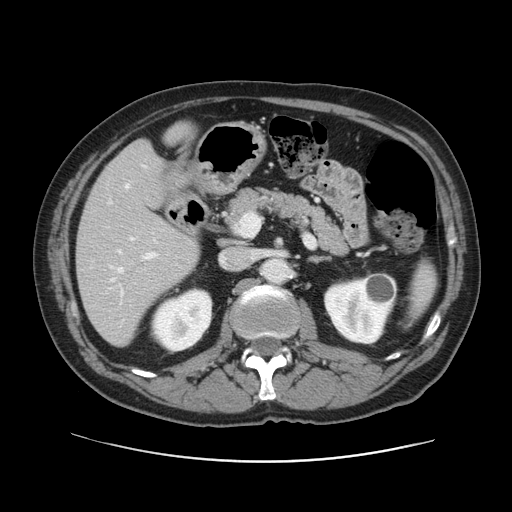
512x512 px, CT image
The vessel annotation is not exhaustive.
hepatic vessel: box(119, 284, 122, 295); box(143, 253, 154, 259); box(110, 278, 114, 281); box(117, 268, 122, 271); box(125, 184, 128, 187); box(130, 237, 133, 239); box(118, 250, 120, 252); box(109, 200, 111, 203); box(111, 266, 113, 267)